Head.
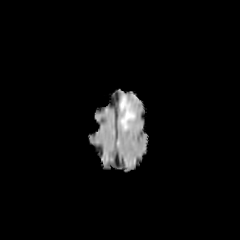
FLAIR MRI.
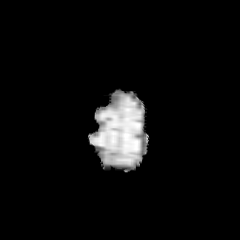
Same slice, T1-weighted MR.
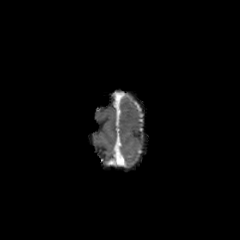
Post-contrast T1-weighted MRI.
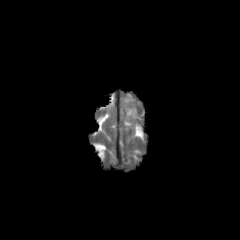
T2-weighted MRI.
Edema = region(120, 97, 135, 128).